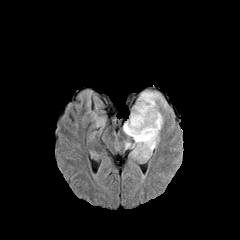
FLAIR magnetic resonance.
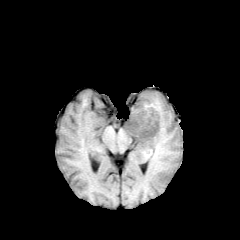
Same slice, T1-weighted magnetic resonance.
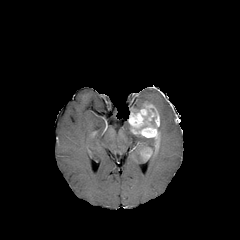
Post-contrast T1-weighted MR.
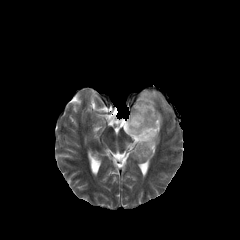
T2-weighted MR of the same slice.
Brain
non-enhancing tumor core: <bbox>134, 143, 153, 153</bbox>, <bbox>133, 101, 151, 112</bbox> | enhancing tumor: <bbox>128, 104, 159, 137</bbox>, <bbox>140, 147, 152, 160</bbox> | edema: <bbox>123, 90, 172, 149</bbox>, <bbox>129, 150, 144, 163</bbox>